Head | Slice 81 of 155
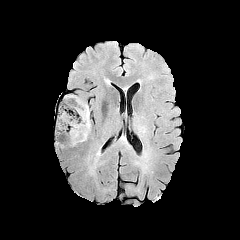
FLAIR MR.
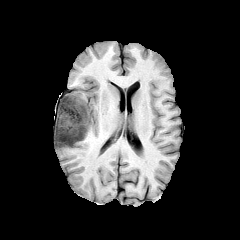
Same slice, T1-weighted magnetic resonance.
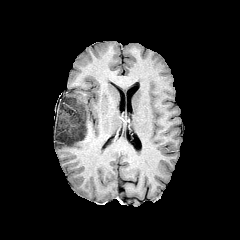
Same slice, post-contrast T1-weighted MRI.
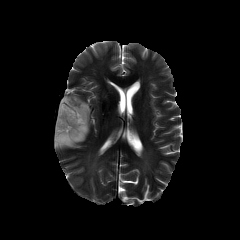
Same slice, T2-weighted MR.
Edema: bounding box 72,95,87,106.
Non-enhancing tumor core: bounding box 56,96,90,147.